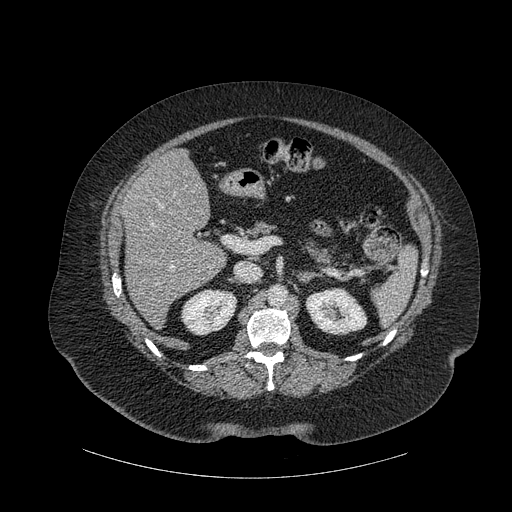

512x512 | CT

Kidney at [182,290,236,334], [306,289,366,333].
Liver at [122,149,226,329].
Bone at [345,354,361,360], [383,330,395,344], [112,275,120,296], [245,352,283,390], [247,309,290,347], [146,339,160,356], [189,365,206,370].